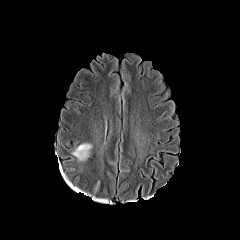
FLAIR magnetic resonance.
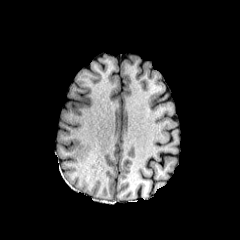
T1-weighted magnetic resonance of the same slice.
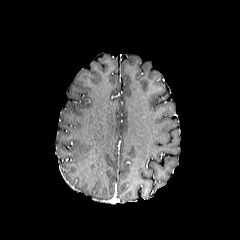
Post-contrast T1-weighted magnetic resonance.
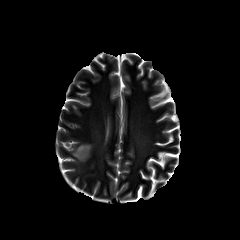
T2-weighted MR image.
edema: rect(72, 143, 93, 162)